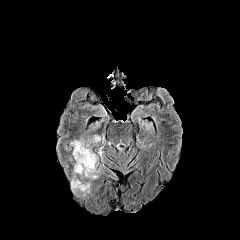
FLAIR MR image.
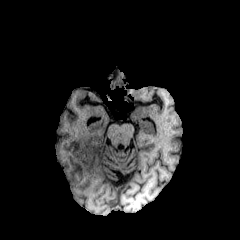
T1-weighted MR image.
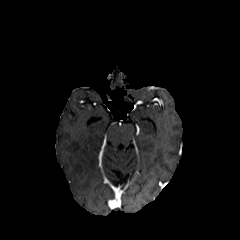
Same slice, post-contrast T1-weighted MR.
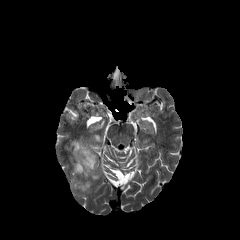
T2-weighted magnetic resonance of the same slice.
Annotated regions:
• edema: rect(70, 135, 99, 191)